CT slice. 512x512 px. Slice 28 of 46. 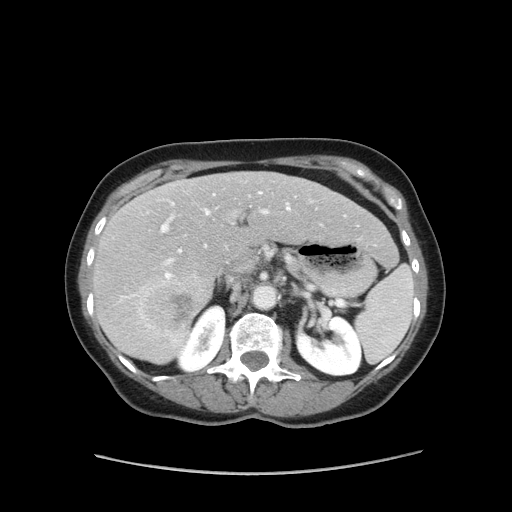 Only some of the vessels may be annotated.
{"hepatic_vessel": ["232,222,233,223", "286,205,290,209", "309,199,313,202", "259,191,261,193", "178,250,180,252", "204,209,209,214", "234,211,235,212", "213,194,214,195", "161,215,173,231", "261,209,268,213", "204,245,206,246", "160,199,174,205", "164,259,172,263"], "liver_tumor": ["132,271,212,346"]}